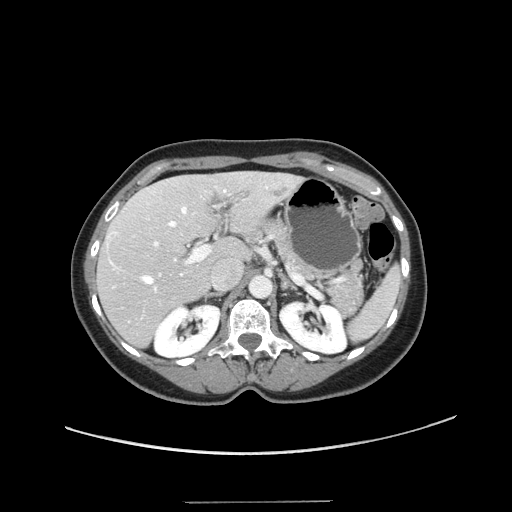

CT image | 512x512 px
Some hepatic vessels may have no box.
Hepatic vessel: (x1=181, y1=273, x2=182, y2=274), (x1=187, y1=244, x2=210, y2=262), (x1=109, y1=259, x2=111, y2=262), (x1=182, y1=207, x2=186, y2=212), (x1=154, y1=287, x2=156, y2=290), (x1=154, y1=242, x2=157, y2=244), (x1=170, y1=221, x2=175, y2=225), (x1=236, y1=261, x2=240, y2=271), (x1=210, y1=264, x2=228, y2=287), (x1=143, y1=276, x2=152, y2=282), (x1=107, y1=236, x2=109, y2=241).